Liver; CT image; Slice 16/40
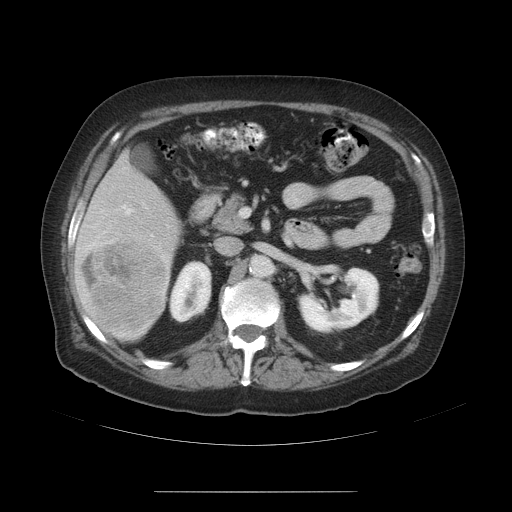 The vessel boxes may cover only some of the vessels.
Liver tumor — rect(78, 240, 168, 340).
Hepatic vessel — rect(122, 205, 131, 213).